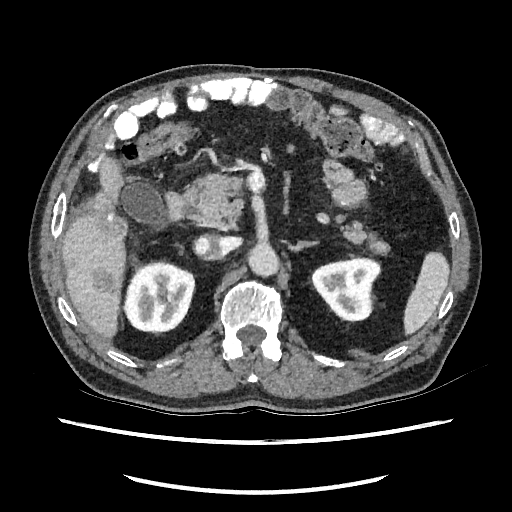 Computed tomography, Image size 512x512
{
  "kidney": [
    "<box>312,254,380,321</box>",
    "<box>123,262,194,332</box>"
  ],
  "liver": [
    "<box>62,158,125,337</box>"
  ],
  "focal_liver_lesion": [
    "<box>92,267,118,295</box>",
    "<box>95,202,126,237</box>"
  ]
}